CT, Field of view 351 mm wide, 1.00 mm slice spacing
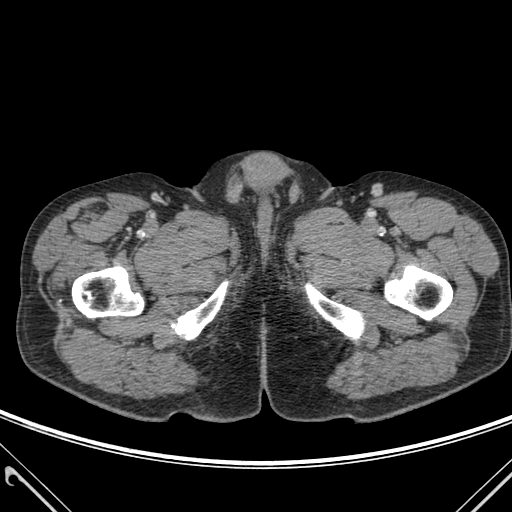

4 bone regions appear at box=[385, 265, 452, 319]; box=[72, 266, 143, 317]; box=[305, 284, 363, 338]; box=[172, 281, 227, 339].